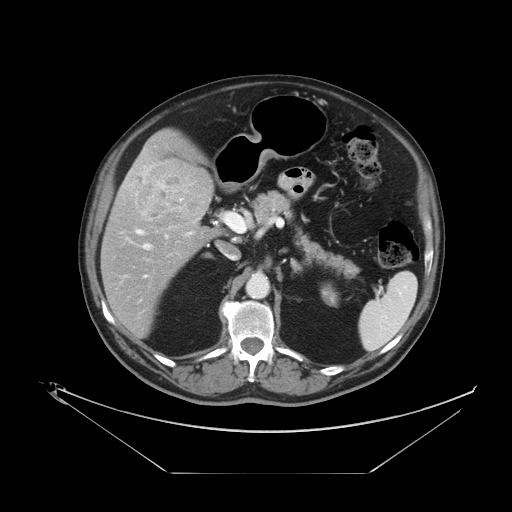 Abdomen; CT scan slice
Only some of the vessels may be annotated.
<segmentation>
  <hepatic_vessel>box=[166, 235, 167, 238]; box=[136, 191, 137, 194]; box=[123, 181, 135, 190]; box=[125, 238, 134, 243]; box=[139, 244, 151, 249]; box=[141, 165, 152, 182]; box=[169, 227, 174, 227]; box=[141, 211, 144, 214]; box=[131, 170, 133, 171]; box=[194, 220, 196, 221]; box=[136, 230, 144, 234]; box=[224, 214, 238, 221]; box=[143, 275, 147, 277]; box=[187, 232, 192, 234]</hepatic_vessel>
  <liver_tumor>box=[137, 161, 213, 227]</liver_tumor>
</segmentation>